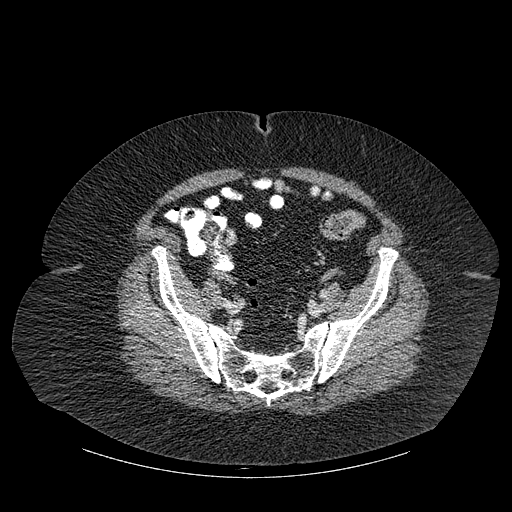
CT image
• bone: box(152, 246, 397, 405); box(222, 188, 235, 197)